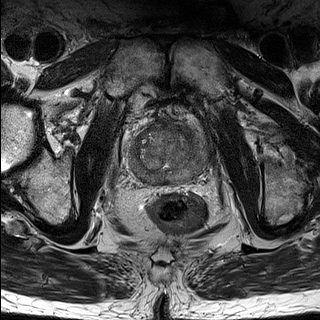
T2-weighted MR.
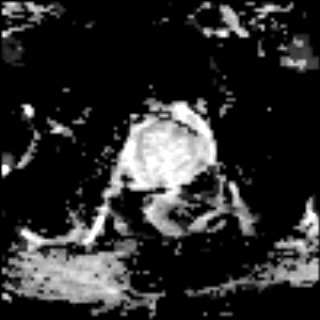
Same slice, ADC magnetic resonance.
Pelvis
Prostate peripheral zone = l=127, t=131, r=205, b=182.
Prostate transition zone = l=139, t=125, r=197, b=170.